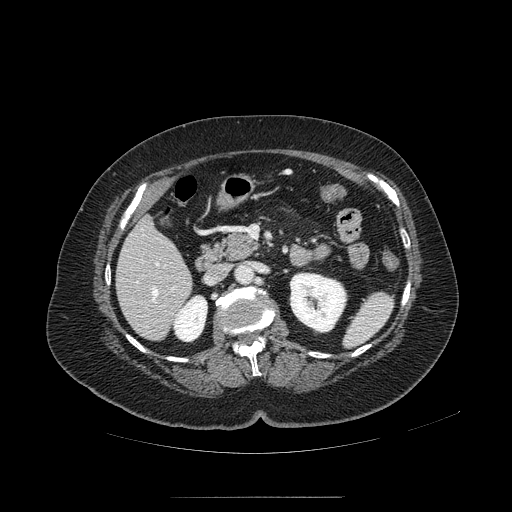
CT
Annotated regions:
• pancreas: [222, 229, 260, 261]